Slice index 81 | 240x240 px
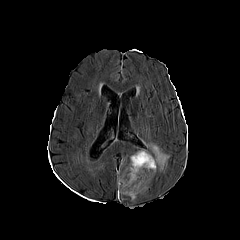
FLAIR MR.
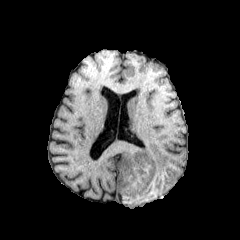
T1-weighted magnetic resonance of the same slice.
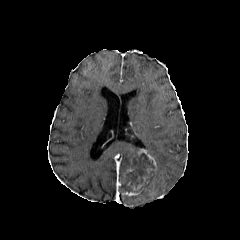
Post-contrast T1-weighted MR.
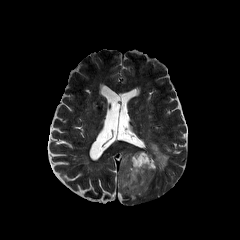
T2-weighted MRI.
{"edema": ["(141,139,169,172)"], "enhancing_tumor": ["(136,149,157,176)", "(119,154,147,197)"], "non-enhancing_tumor_core": ["(121,182,132,192)", "(141,175,151,188)", "(125,154,155,188)"]}